Head
FLAIR MR image.
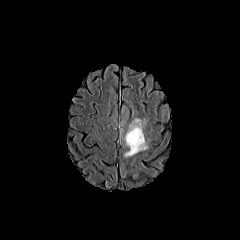
T1-weighted magnetic resonance.
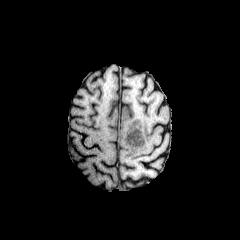
Post-contrast T1-weighted magnetic resonance.
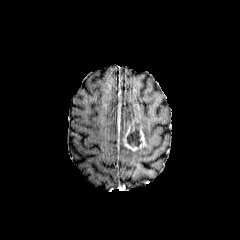
T2-weighted magnetic resonance.
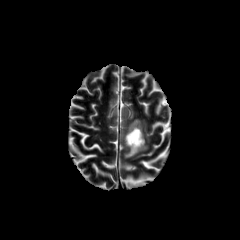
Enhancing tumor at box=[123, 126, 138, 151]; box=[139, 125, 148, 149].
Non-enhancing tumor core at box=[126, 121, 143, 149].